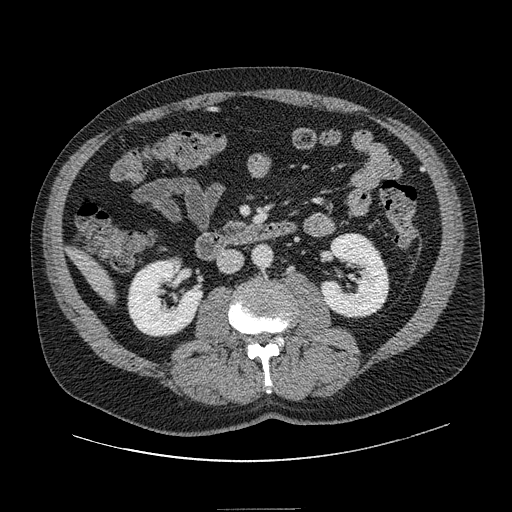

CT
Pancreas: [224, 222, 244, 231].